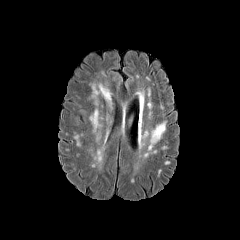
FLAIR magnetic resonance.
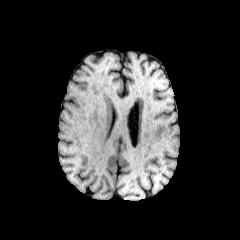
T1-weighted MRI.
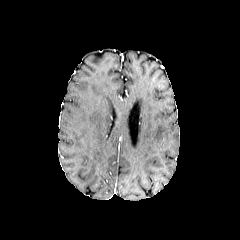
Post-contrast T1-weighted MR image of the same slice.
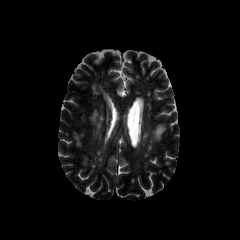
T2-weighted MRI of the same slice.
Brain
Annotated regions:
• edema: {"x1": 93, "y1": 112, "x2": 97, "y2": 127}